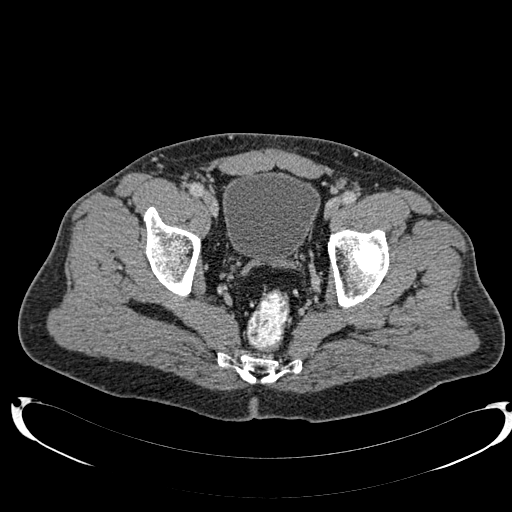 CT scan slice

<segmentation>
  <urinary_bladder>rect(223, 170, 320, 266)</urinary_bladder>
</segmentation>